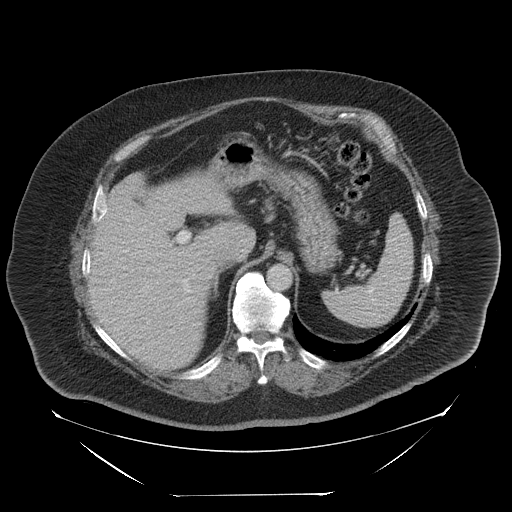

512x512 | CT image
Spleen at 324 217 413 326.